Slice 50/92, Computed tomography 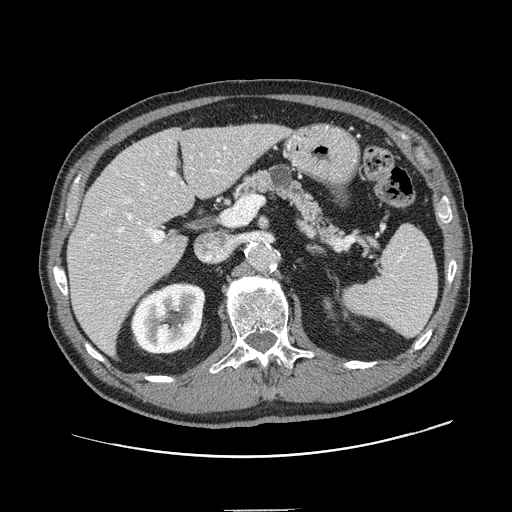 pancreatic_tumor:
  - bbox(270, 166, 292, 190)
pancreas:
  - bbox(232, 163, 350, 245)